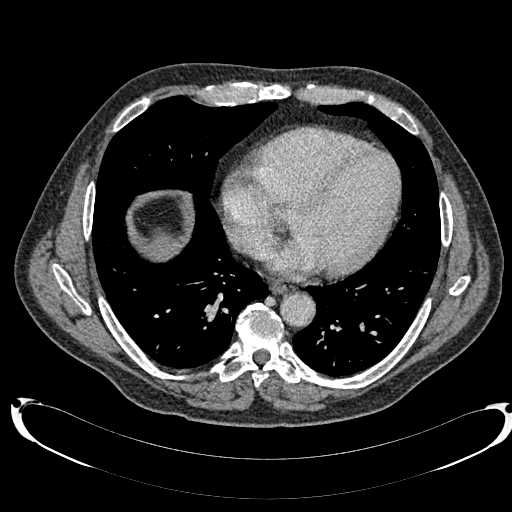
Liver. CT. Liver: 150, 229, 174, 254.